Slice 44 of 95. CT image. Field of view 380 mm wide, 2.50 mm slice spacing. Abdomen.
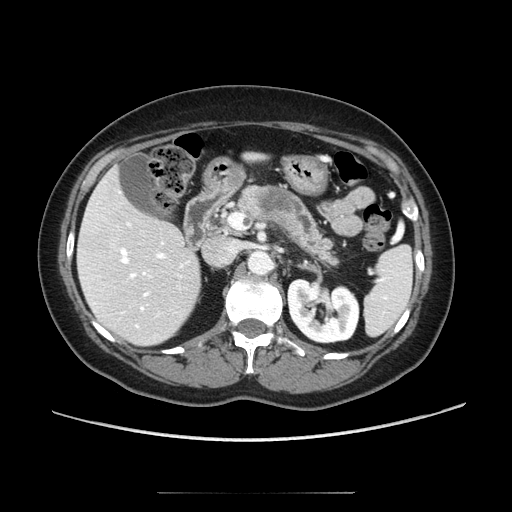 pancreatic tumor: <box>254,187,293,215</box> | pancreas: <box>240,186,337,264</box>